512x512 px | CT slice | Slice 176 of 192 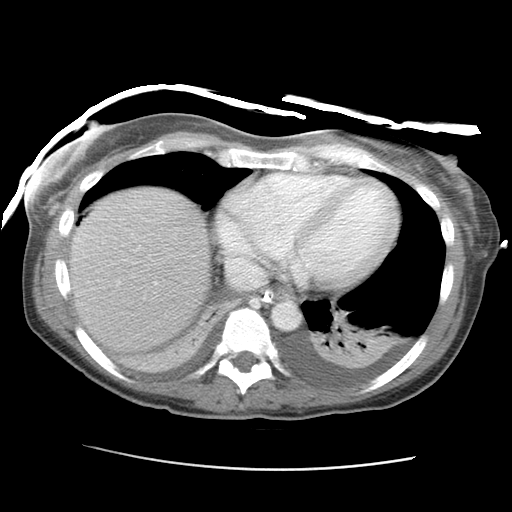
Annotated regions:
- liver: rect(68, 188, 208, 352)